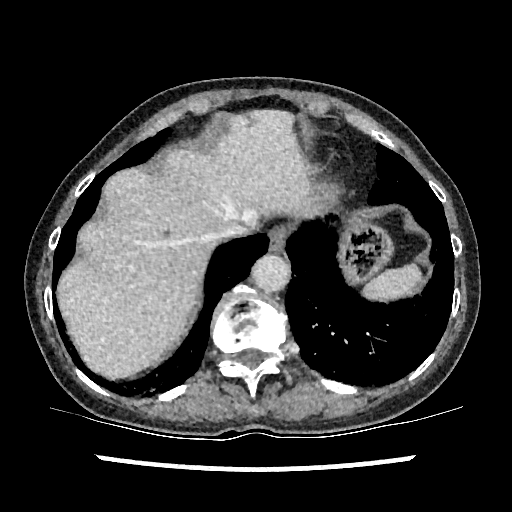

Computed tomography

<segmentation>
  <liver>rect(57, 110, 317, 377)</liver>
</segmentation>